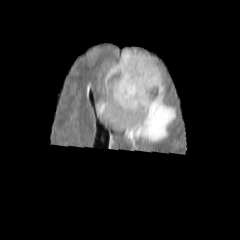
FLAIR MR image.
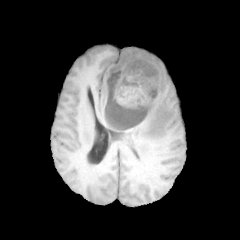
T1-weighted MR image of the same slice.
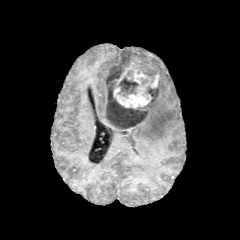
Post-contrast T1-weighted magnetic resonance.
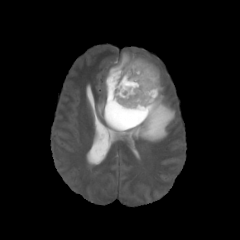
T2-weighted MR image.
Head
Non-enhancing tumor core at 104:51:159:129.
Edema at 122:50:159:72, 104:84:176:148, 99:95:107:116.
Enhancing tumor at 113:63:159:107.